Field of view 378 mm wide, 0.80 mm slice spacing. CT slice. Abdomen. 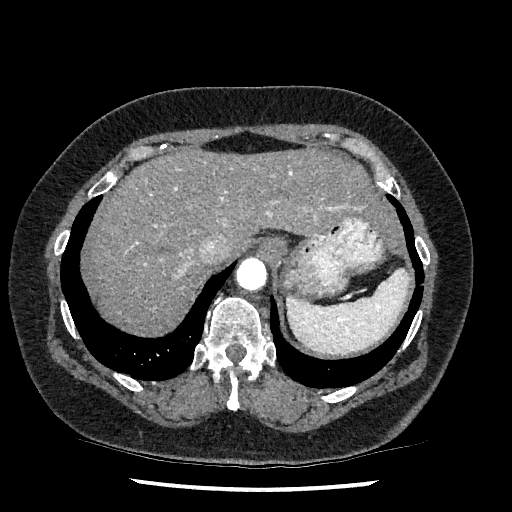

Liver — 86 150 405 333.